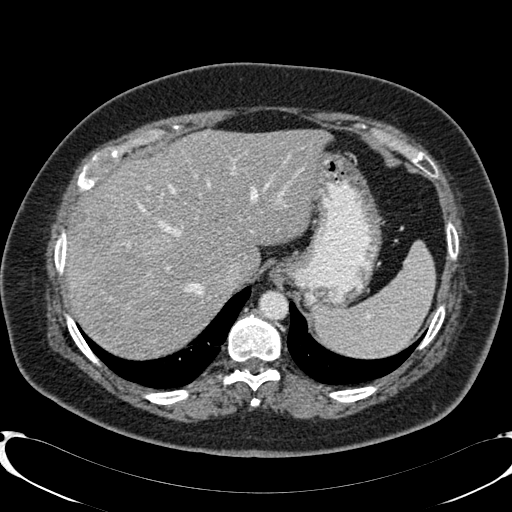
Liver, CT scan slice
Findings:
- focal liver lesion: box(75, 212, 114, 251); box(103, 254, 143, 299)
- liver: box(67, 130, 331, 357)